Slice 368/836; Liver; Image size 512x512; CT image

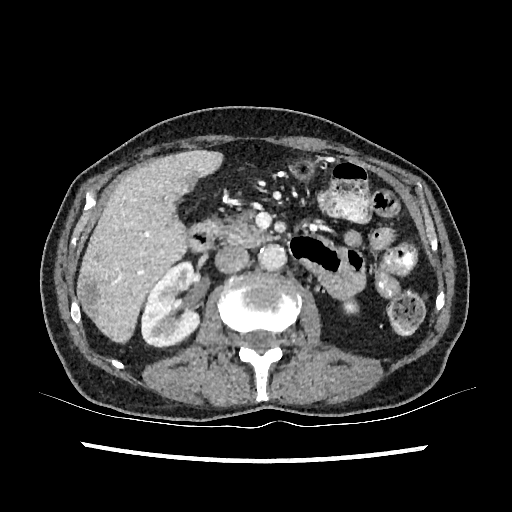
<segmentation>
  <focal_liver_lesion>180 171 202 186, 78 279 100 314</focal_liver_lesion>
  <kidney>142 263 198 346</kidney>
  <liver>80 150 221 341</liver>
</segmentation>